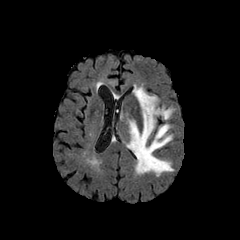
FLAIR MR image.
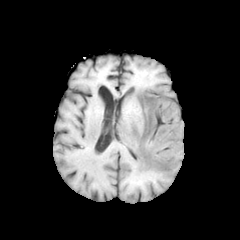
T1-weighted MR image of the same slice.
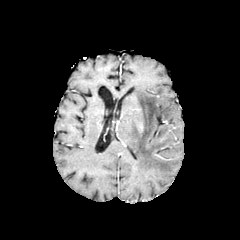
Post-contrast T1-weighted magnetic resonance of the same slice.
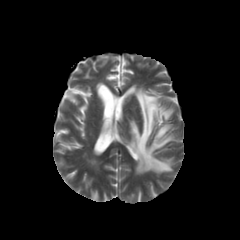
T2-weighted MR image.
Brain.
{"edema": ["[126, 84, 175, 175]"]}